Computed tomography. Slice 51/605.
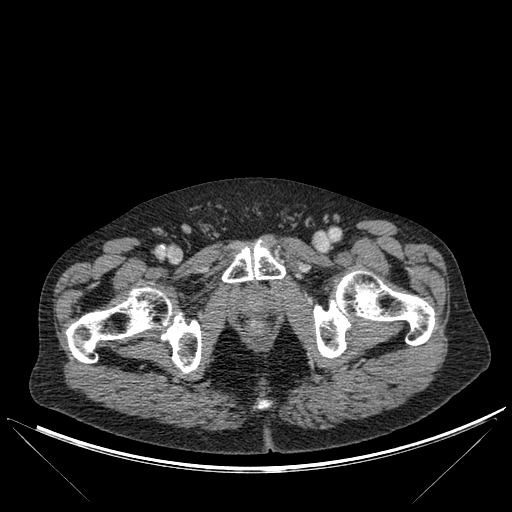
Annotated regions:
- bone: [x1=66, y1=287, x2=201, y2=373], [x1=314, y1=270, x2=434, y2=357], [x1=222, y1=240, x2=285, y2=282]